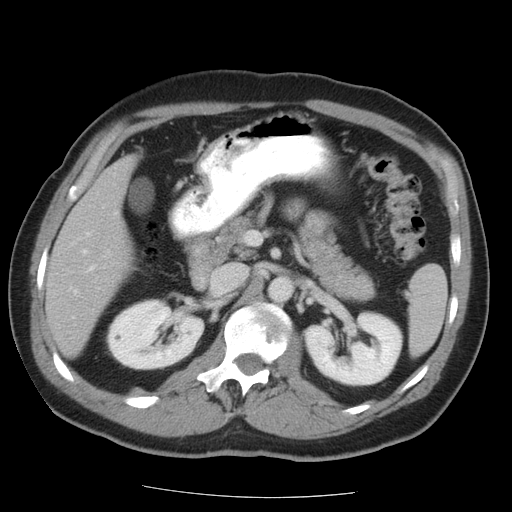 CT scan slice
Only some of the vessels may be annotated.
{
  "hepatic_vessel": [
    "83:249:87:253",
    "74:290:78:294",
    "87:232:90:235",
    "87:266:94:271",
    "114:212:117:213"
  ]
}